Brain
FLAIR MR image.
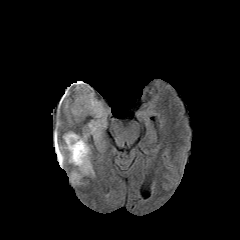
T1-weighted MR image.
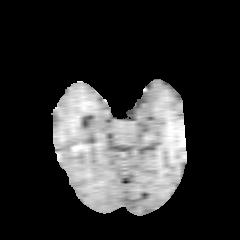
Post-contrast T1-weighted MR.
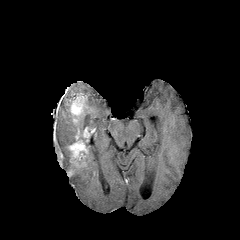
T2-weighted MR image.
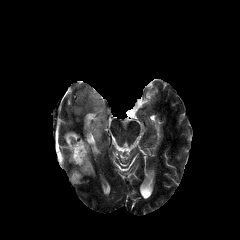
edema:
  - <box>94,102,104,117</box>
  - <box>54,122,100,181</box>
enhancing_tumor:
  - <box>55,140,62,166</box>
  - <box>84,126,95,139</box>
  - <box>67,135,87,164</box>